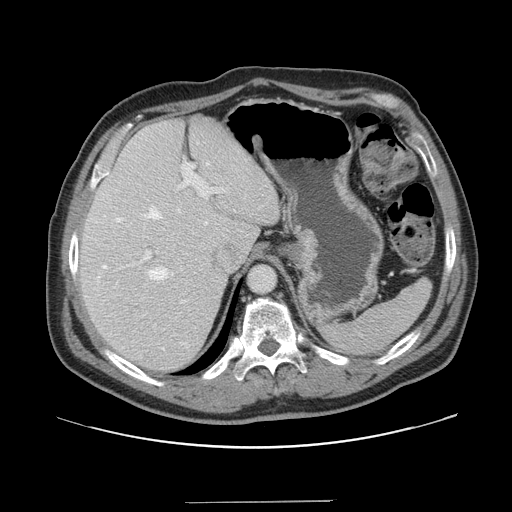
CT image; Abdomen

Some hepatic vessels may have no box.
Hepatic vessel at rect(177, 162, 225, 197); rect(141, 250, 150, 261); rect(115, 218, 122, 221); rect(148, 268, 167, 279); rect(181, 301, 184, 302); rect(103, 265, 106, 268); rect(206, 162, 208, 164); rect(143, 206, 161, 218); rect(205, 222, 207, 224).